CT slice
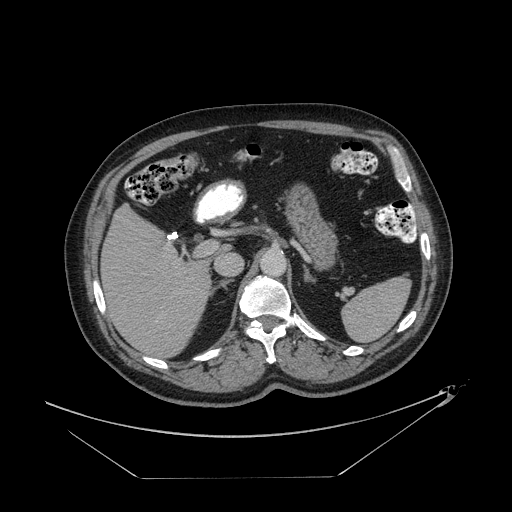
Annotated regions:
- colon tumor: [170, 172, 183, 182], [162, 158, 178, 165]